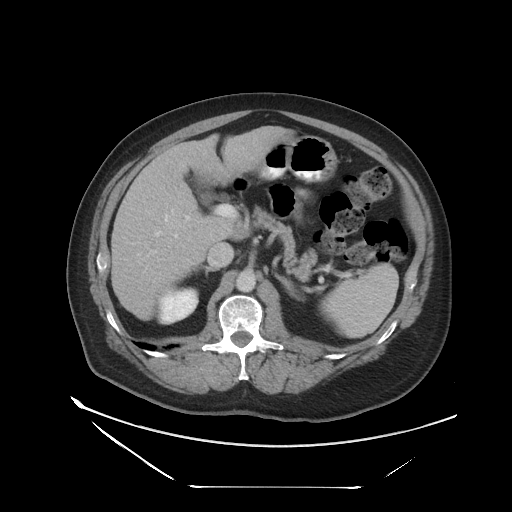
Image size 512x512; CT
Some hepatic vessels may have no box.
2 hepatic vessel regions appear at region(165, 214, 168, 222); region(174, 234, 176, 236).